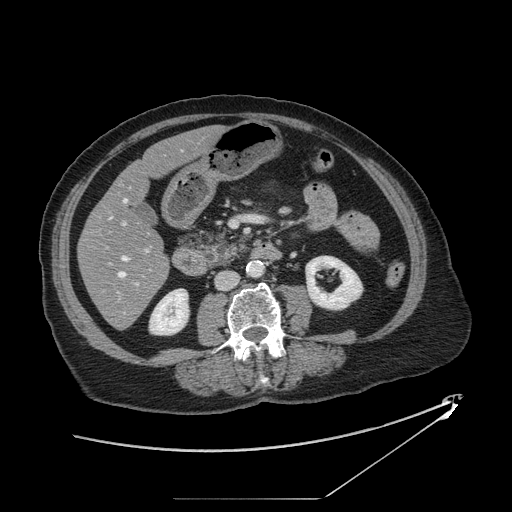

512x512 px; Computed tomography; Abdomen
{
  "pancreatic_tumor": [
    "x1=213 y1=243 x2=228 y2=266"
  ],
  "pancreas": [
    "x1=200 y1=234 x2=238 y2=268"
  ]
}